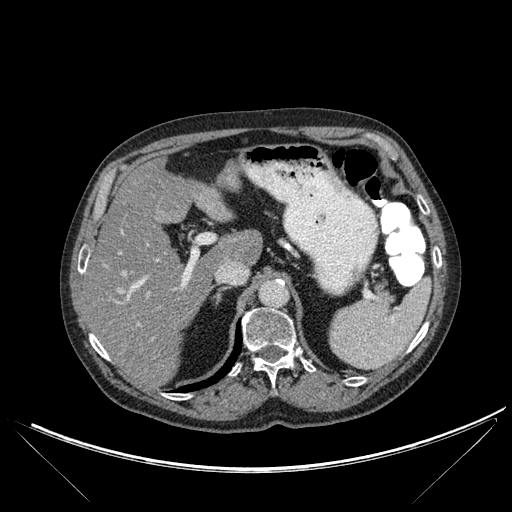 CT image | Image size 512x512
Segmented structures:
* lung: left=175, top=323, right=241, bottom=392
* liver: left=84, top=162, right=262, bottom=386
* bone: left=163, top=393, right=190, bottom=400; left=229, top=364, right=240, bottom=375; left=417, top=197, right=428, bottom=213; left=408, top=323, right=428, bottom=351; left=433, top=247, right=441, bottom=267; left=78, top=262, right=86, bottom=272; left=301, top=358, right=315, bottom=371; left=242, top=308, right=301, bottom=385; left=345, top=377, right=365, bottom=386; left=90, top=334, right=108, bottom=359
* liver lesion: left=128, top=349, right=142, bottom=360